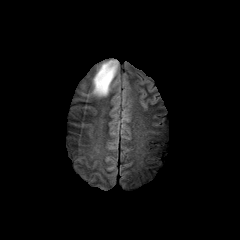
FLAIR MRI.
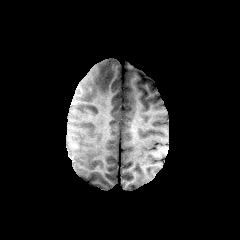
T1-weighted MR.
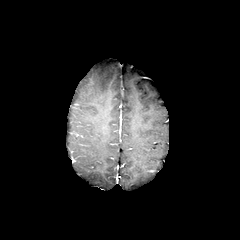
Post-contrast T1-weighted MR of the same slice.
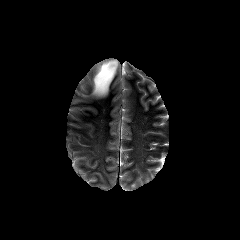
T2-weighted MRI.
240x240 px
<segmentation>
  <edema>(94, 60, 118, 95)</edema>
</segmentation>